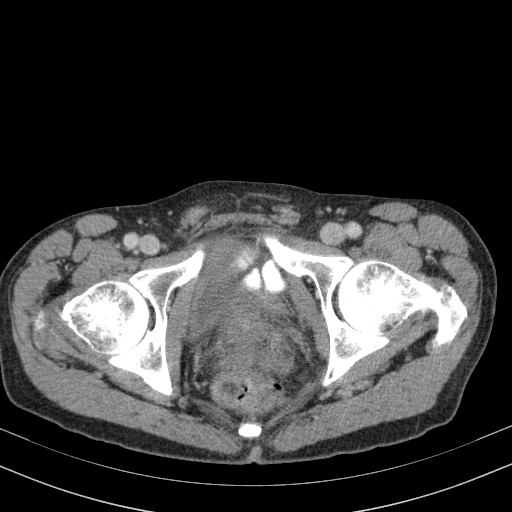
Image size 512x512; CT
Urinary bladder: bounding box bbox(183, 246, 286, 342).